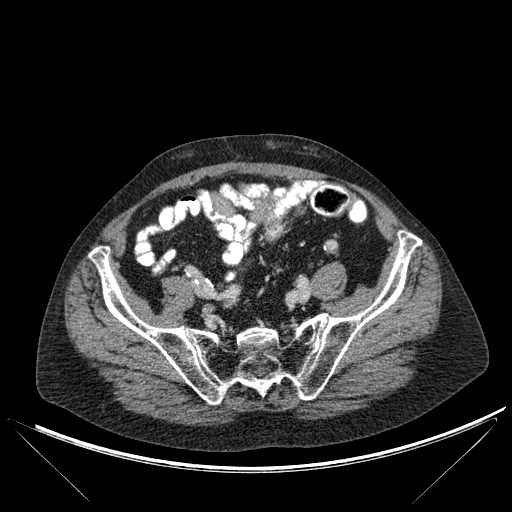

CT slice. 512x512 px.
The bone is at [88, 230, 421, 404].